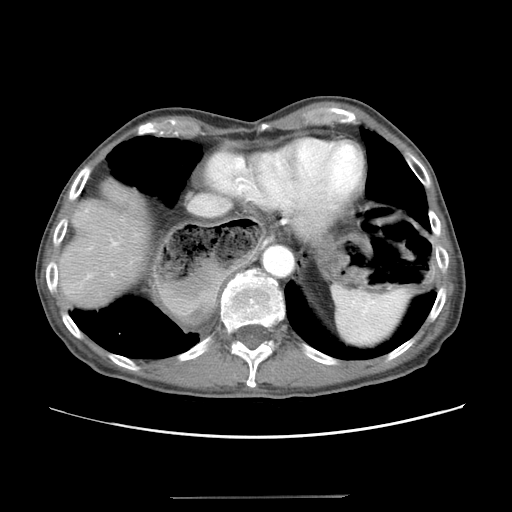

CT image

Findings:
• colon tumor: 319, 233, 370, 287